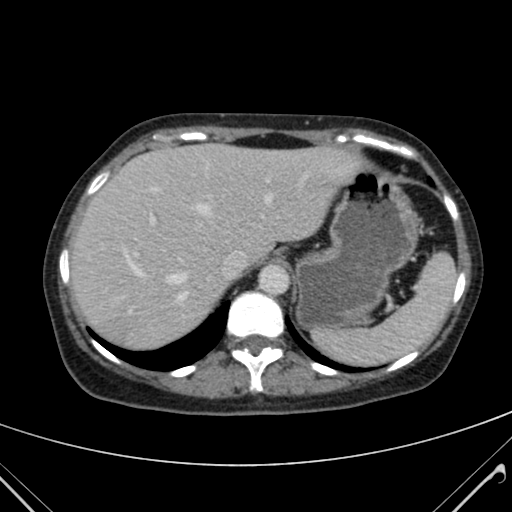 CT, Liver, 512x512
Liver = x1=71, y1=144, x2=355, y2=348.